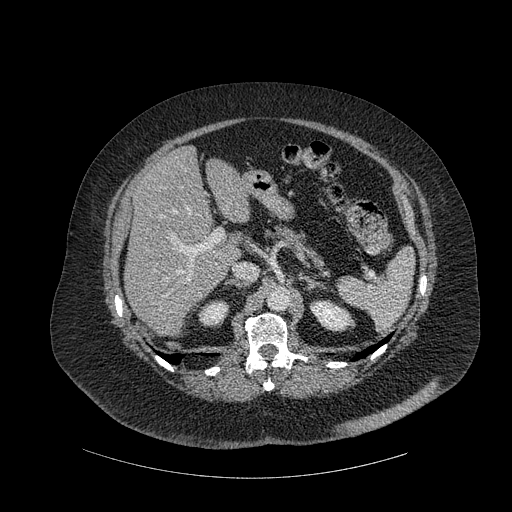

Abdomen. CT image. Lung at 352 336 389 359, 158 353 182 363.
Kidney at 311 301 352 330, 199 302 227 324.
Liver at 124 145 240 336, 207 158 249 222.
Bone at 263 378 273 390, 245 313 307 372, 371 344 386 359, 205 367 219 375, 155 356 173 371, 326 362 346 368, 420 276 426 294, 115 295 122 316.